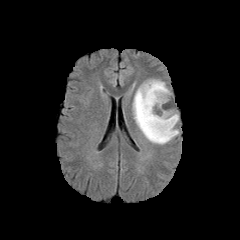
FLAIR magnetic resonance.
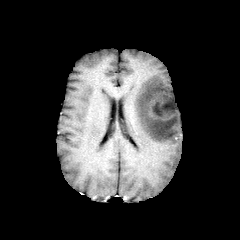
T1-weighted MR.
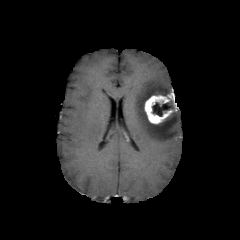
Post-contrast T1-weighted MRI.
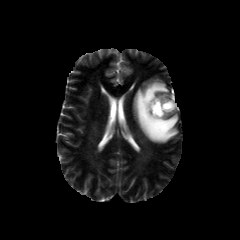
T2-weighted MR.
Head.
Annotated regions:
* edema: bbox=[133, 78, 179, 144]
* enhancing tumor: bbox=[144, 89, 177, 124]
* non-enhancing tumor core: bbox=[152, 101, 172, 116]